240x240 px; Brain; Slice index 85
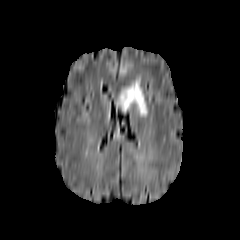
FLAIR MRI.
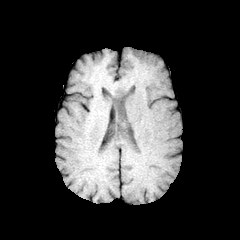
T1-weighted magnetic resonance.
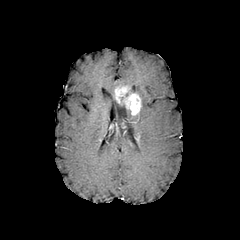
Post-contrast T1-weighted magnetic resonance.
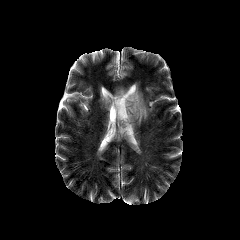
T2-weighted magnetic resonance of the same slice.
The enhancing tumor is located at bbox(115, 87, 140, 115). The edema appears at bbox(131, 82, 147, 116).